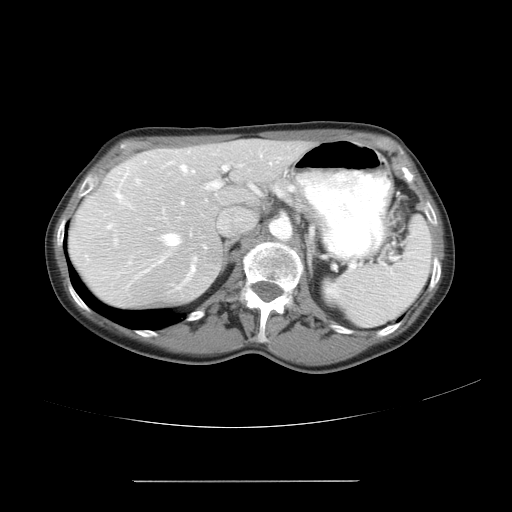

Abdomen, Computed tomography, 512x512
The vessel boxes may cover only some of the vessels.
15 hepatic vessel regions are bounded by [x1=180, y1=165, x2=193, y2=172], [x1=152, y1=257, x2=163, y2=265], [x1=222, y1=165, x2=226, y2=169], [x1=181, y1=202, x2=183, y2=203], [x1=114, y1=188, x2=122, y2=202], [x1=135, y1=178, x2=138, y2=183], [x1=250, y1=185, x2=258, y2=193], [x1=176, y1=257, x2=195, y2=288], [x1=259, y1=153, x2=261, y2=157], [x1=107, y1=224, x2=111, y2=227], [x1=205, y1=181, x2=220, y2=189], [x1=187, y1=150, x2=188, y2=152], [x1=161, y1=233, x2=180, y2=244], [x1=138, y1=267, x2=150, y2=274], [x1=119, y1=176, x2=124, y2=185].